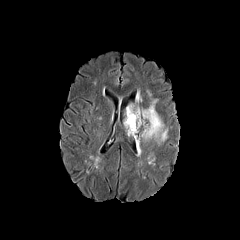
FLAIR magnetic resonance.
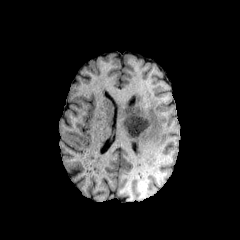
T1-weighted MR.
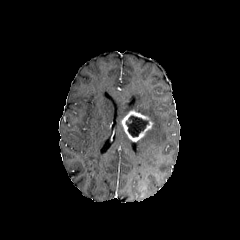
Post-contrast T1-weighted MRI.
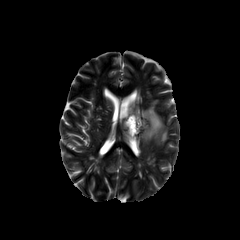
T2-weighted magnetic resonance of the same slice.
240x240; Brain
Edema = {"x1": 141, "y1": 108, "x2": 161, "y2": 141}.
Non-enhancing tumor core = {"x1": 126, "y1": 115, "x2": 148, "y2": 137}.
Enhancing tumor = {"x1": 122, "y1": 112, "x2": 152, "y2": 141}.